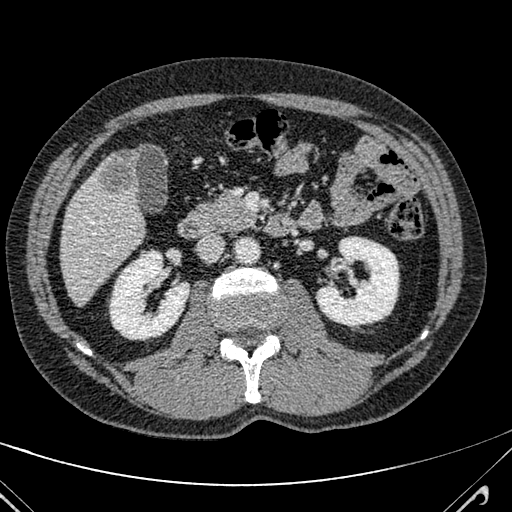
CT, Abdomen
The liver lies within 61:152:143:305. The hepatic lesion appears at 102:150:138:191.